FLAIR MR.
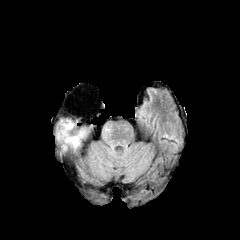
T1-weighted MR.
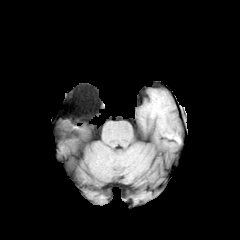
Post-contrast T1-weighted MR.
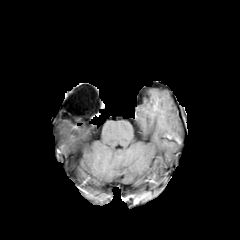
T2-weighted magnetic resonance.
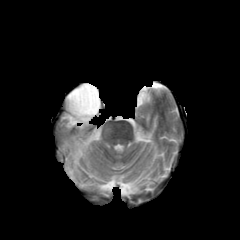
Brain.
The edema is located at box(62, 119, 87, 150).